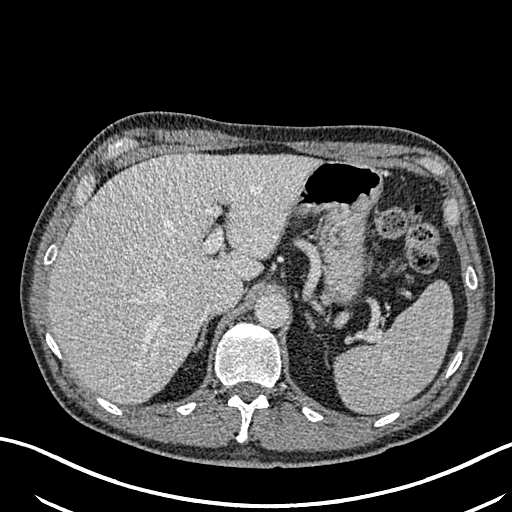
Computed tomography
liver: [49,154,321,404]